FLAIR MR.
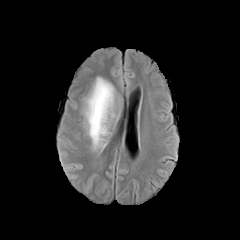
T1-weighted magnetic resonance.
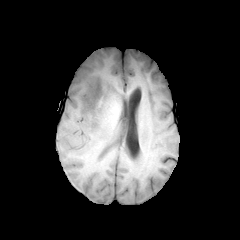
Post-contrast T1-weighted MRI.
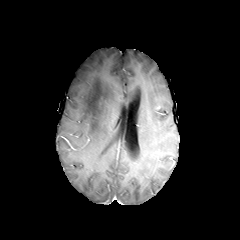
T2-weighted MRI.
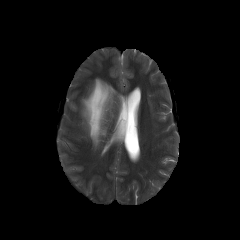
The edema is located at region(82, 77, 114, 148).